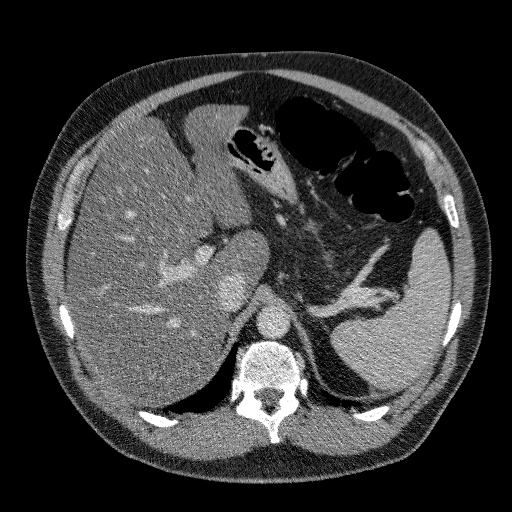
CT image

The liver is at <bbox>67, 104, 268, 406</bbox>.